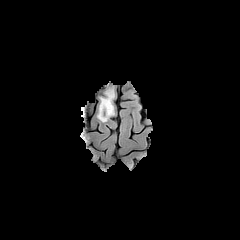
FLAIR MR image.
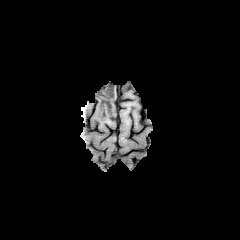
T1-weighted MR image.
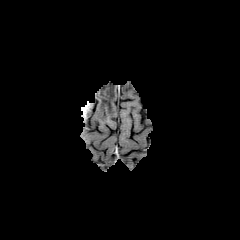
Same slice, post-contrast T1-weighted magnetic resonance.
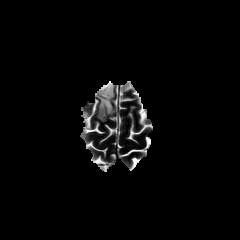
T2-weighted MR.
Head
<segmentation>
  <non-enhancing_tumor_core>l=98, t=86, r=113, b=117</non-enhancing_tumor_core>
  <edema>l=110, t=87, r=116, b=103; l=95, t=104, r=107, b=123; l=97, t=88, r=110, b=103</edema>
</segmentation>